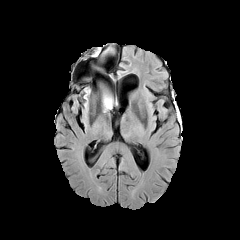
FLAIR MR image.
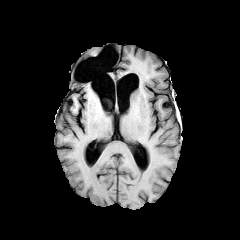
T1-weighted MRI of the same slice.
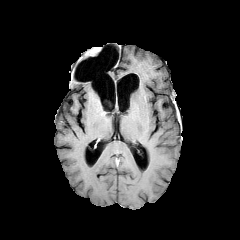
Post-contrast T1-weighted magnetic resonance.
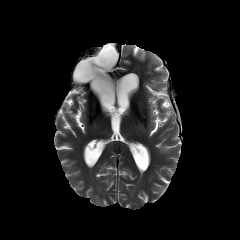
Same slice, T2-weighted MRI.
Segmented structures:
• edema: rect(102, 90, 114, 111)